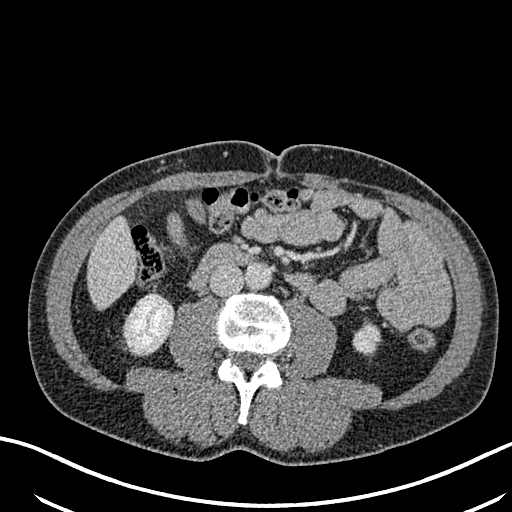 CT scan slice; Abdomen; Image size 512x512
2 kidney regions are located at l=355, t=326, r=378, b=351; l=124, t=295, r=172, b=353. The liver lies within l=88, t=217, r=135, b=309.